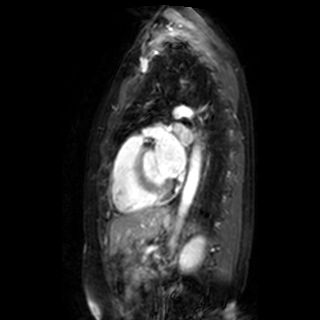
MR image | Heart
2 left atrium regions are located at 173, 123, 192, 141; 156, 131, 185, 176.